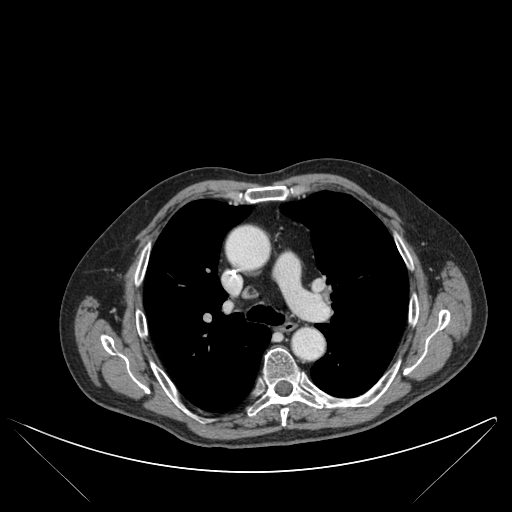 Computed tomography, Chest
lung:
  - 280 191 408 397
  - 144 200 283 411
bone:
  - 135 244 149 284
  - 409 295 418 324
  - 151 362 189 414
  - 247 348 399 425
  - 404 310 449 374
  - 244 186 288 202
  - 396 237 411 265
  - 101 335 149 393
  - 136 310 146 336